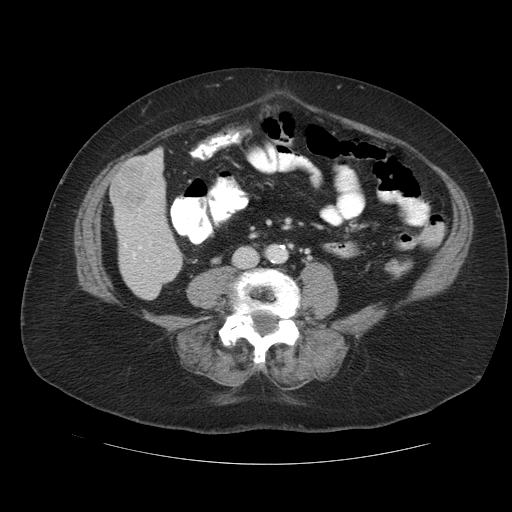

CT slice

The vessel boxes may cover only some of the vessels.
Liver tumor = box=[111, 159, 154, 211].
Hepatic vessel = box=[133, 253, 134, 254]; box=[124, 244, 126, 246].